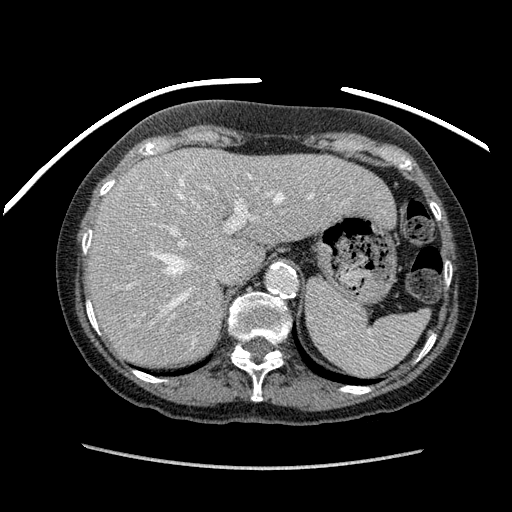

CT slice
Annotated regions:
- liver: 88 148 394 366